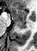
MR image.

Anterior hippocampus at box(9, 6, 26, 22).
Posterior hippocampus at box(16, 23, 26, 31).